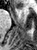

Image size 37x50, MRI slice

<segmentation>
  <anterior_hippocampus>17 8 20 8</anterior_hippocampus>
</segmentation>